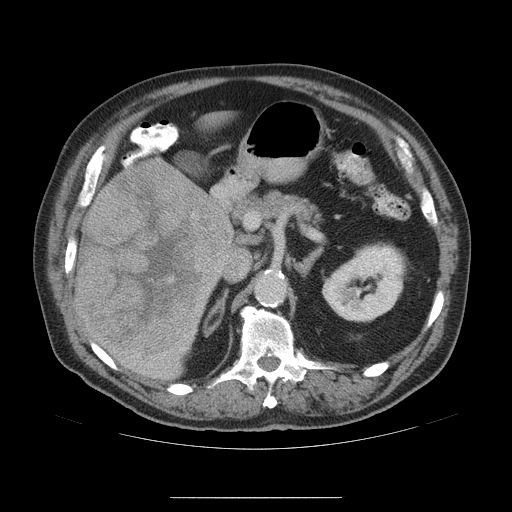

CT slice
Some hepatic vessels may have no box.
The liver tumor lies within x1=75, y1=159, x2=231, y2=368.